Slice 565 of 677 | CT image
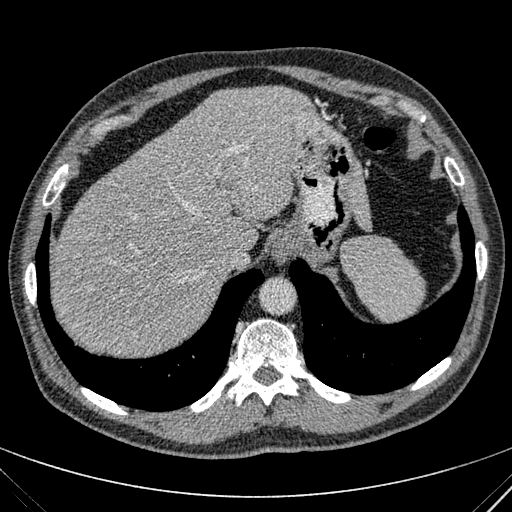 2 liver regions are located at [50,86,320,355], [348,163,370,230].